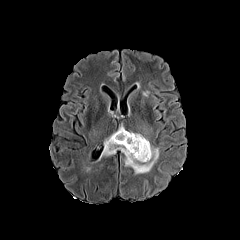
FLAIR magnetic resonance.
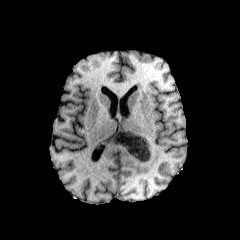
T1-weighted MRI of the same slice.
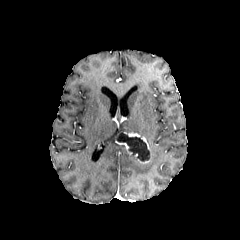
Post-contrast T1-weighted MR image of the same slice.
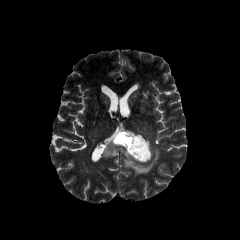
T2-weighted MR image of the same slice.
Head. Image size 240x240.
- non-enhancing tumor core: 114, 131, 150, 161
- edema: 101, 135, 160, 174
- enhancing tumor: 128, 132, 142, 137